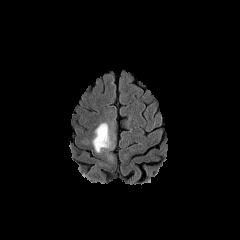
FLAIR MRI.
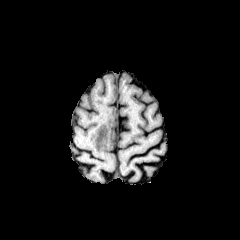
T1-weighted MR.
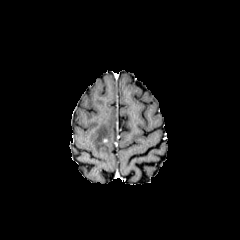
Post-contrast T1-weighted MR image of the same slice.
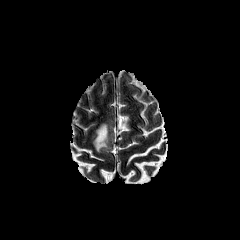
Same slice, T2-weighted magnetic resonance.
240x240
Edema at rect(93, 123, 111, 152).